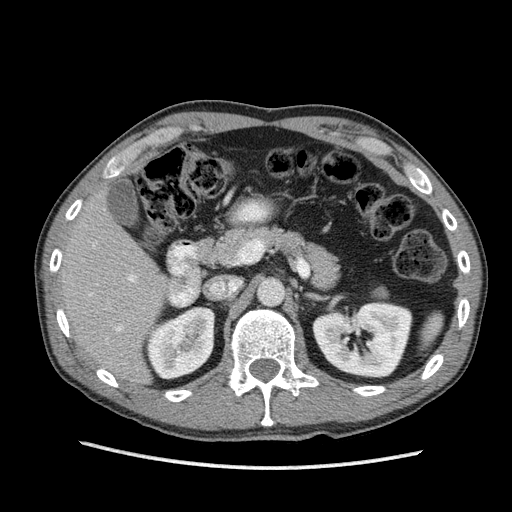
Abdomen, CT

2 kidney regions are bounded by 148,308,213,377; 314,303,410,376. The liver is at 56,184,175,387.